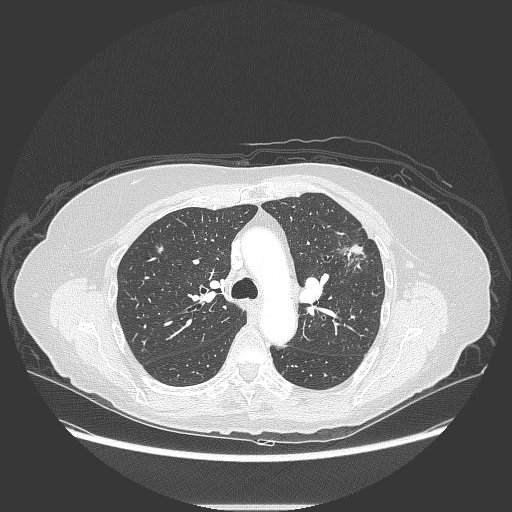
CT, Lung
Lung tumor — 338,243,366,269.